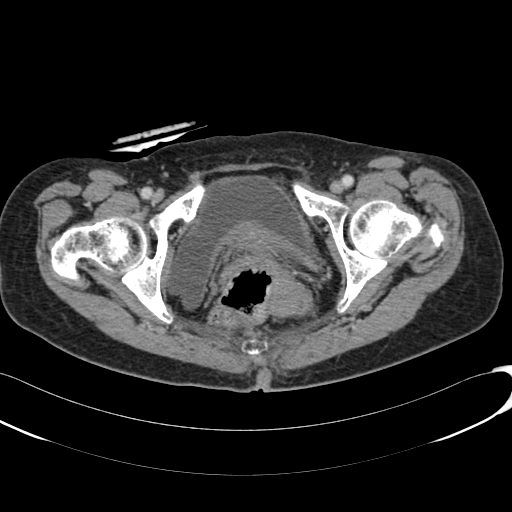 512x512; CT scan slice

Urinary bladder — x1=165 y1=175 x2=314 y2=310.